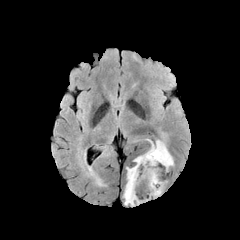
FLAIR MR.
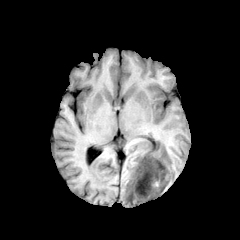
T1-weighted MR.
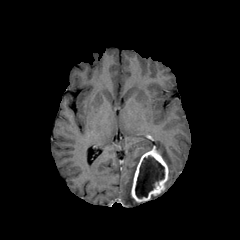
Post-contrast T1-weighted MR.
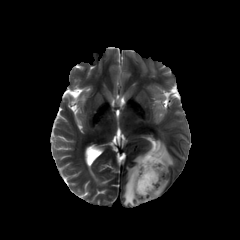
T2-weighted magnetic resonance.
240x240 px; Head
Edema = (x1=154, y1=139, x2=174, y2=168), (x1=123, y1=165, x2=140, y2=206), (x1=133, y1=151, x2=146, y2=164).
Enhancing tumor = (x1=131, y1=146, x2=168, y2=202).
Non-enhancing tumor core = (x1=135, y1=156, x2=164, y2=198).